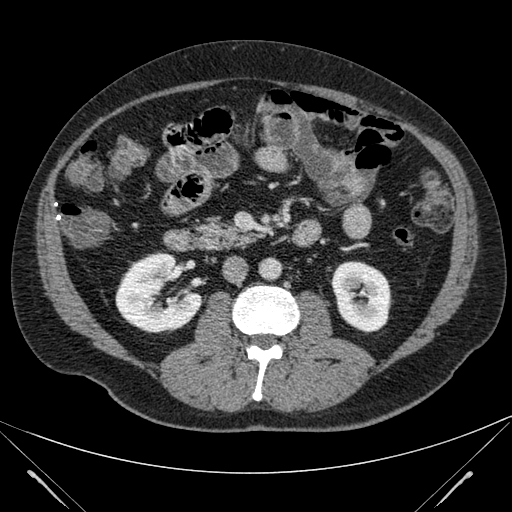
Computed tomography
2 kidney regions are located at [333, 262, 389, 330], [116, 254, 200, 331].